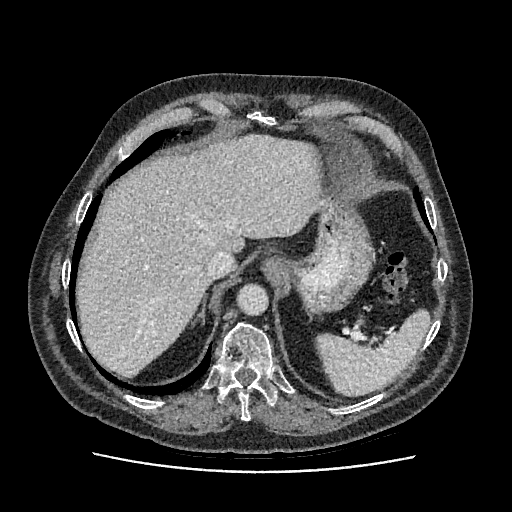

CT image; 512x512 px

- liver: (x1=77, y1=134, x2=320, y2=377)